Field of view 240x240 mm, Brain, Image size 240x240
FLAIR MR image.
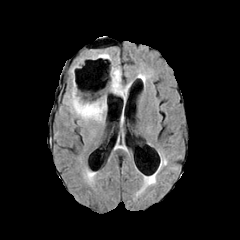
T1-weighted magnetic resonance.
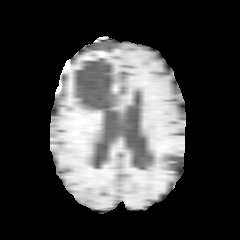
Post-contrast T1-weighted MR.
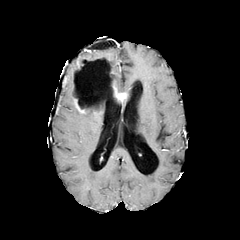
T2-weighted magnetic resonance.
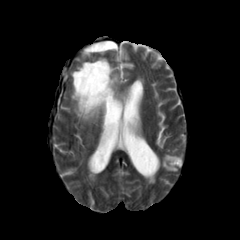
Enhancing tumor — (left=114, top=90, right=125, bottom=98).
Non-enhancing tumor core — (left=74, top=65, right=117, bottom=114).
Edema — (left=162, top=158, right=169, bottom=165), (left=108, top=66, right=130, bottom=93), (left=69, top=78, right=107, bottom=122), (left=96, top=50, right=109, bottom=58).